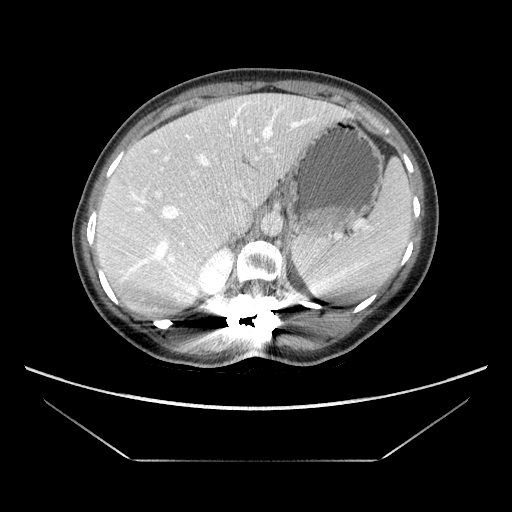
Liver. CT slice.

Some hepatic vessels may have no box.
hepatic vessel: (264,127,270,136), (161,205,185,219), (237,201,242,211), (147,234,164,250), (198,156,206,165), (134,235,139,240), (228,210,242,219)